Slice index 467 | Abdomen | CT scan slice

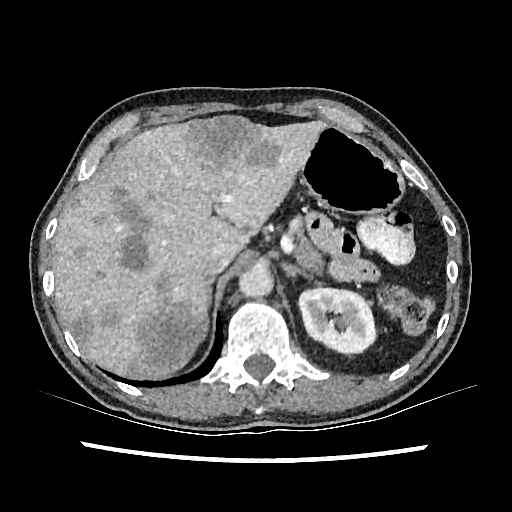
kidney:
  - rect(299, 288, 375, 352)
liver:
  - rect(53, 122, 326, 376)
hepatic_lesion:
  - rect(114, 199, 152, 272)
  - rect(181, 116, 280, 173)
  - rect(101, 304, 119, 326)
  - rect(147, 190, 155, 201)
  - rect(70, 316, 93, 342)
  - rect(252, 214, 259, 225)
  - rect(92, 212, 106, 224)
  - rect(74, 247, 85, 258)
  - rect(128, 273, 204, 376)
  - rect(96, 271, 105, 278)
  - rect(110, 187, 128, 203)